34x47; MRI slice; Image width 34 mm; Slice 21 of 40

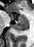

The posterior hippocampus appears at (14, 22, 27, 30). 2 anterior hippocampus regions appear at (15, 15, 27, 21), (10, 14, 13, 19).